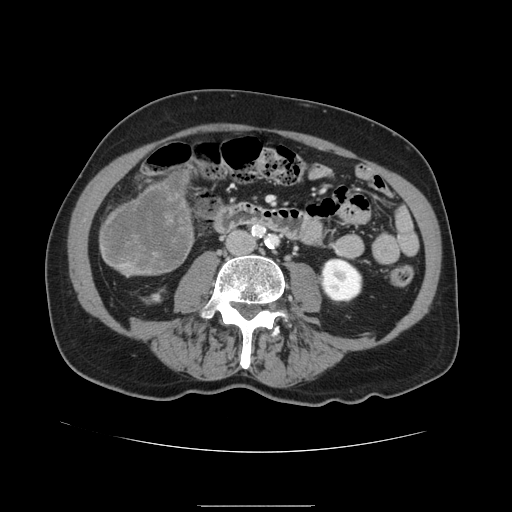 Abdomen | CT scan slice
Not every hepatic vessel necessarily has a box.
Liver tumor = 103 174 190 270.